Field of view 398x398 mm, CT, 512x512 px, Slice 126/161

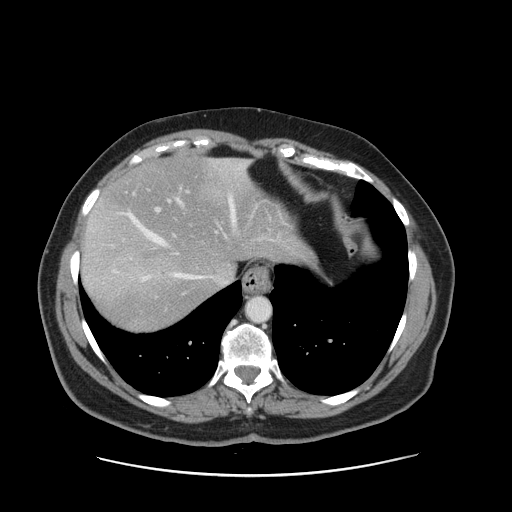 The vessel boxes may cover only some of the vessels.
Hepatic vessel — [229, 197, 235, 228], [168, 200, 170, 202], [241, 161, 247, 166], [156, 207, 159, 211], [178, 274, 187, 277].